240x240. Field of view 240x240 mm. Slice index 88. Brain.
FLAIR MRI.
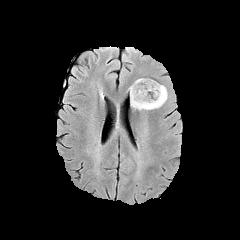
T1-weighted MRI.
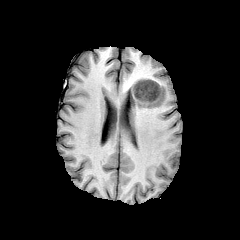
Post-contrast T1-weighted MRI.
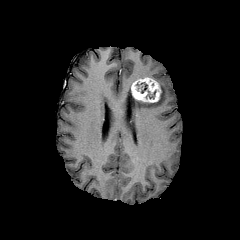
T2-weighted MR.
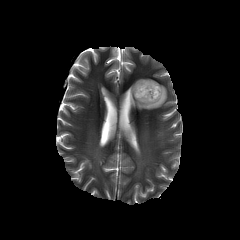
The edema is at [x1=127, y1=84, x2=168, y2=110]. The enhancing tumor is located at [x1=131, y1=77, x2=160, y2=102]. 2 non-enhancing tumor core regions are bounded by [x1=145, y1=89, x2=156, y2=99], [x1=135, y1=82, x2=148, y2=93].